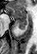

MRI slice. Hippocampus. Posterior hippocampus = [16, 20, 26, 29].
Anterior hippocampus = [9, 7, 26, 19].